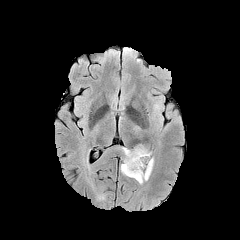
FLAIR MRI.
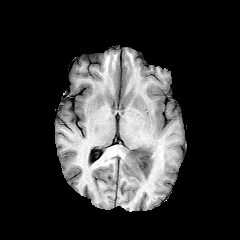
T1-weighted magnetic resonance.
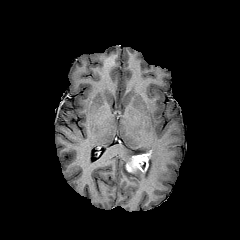
Post-contrast T1-weighted MR of the same slice.
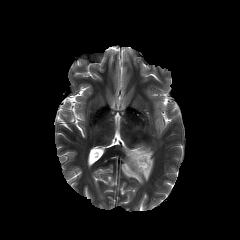
T2-weighted MRI.
Image size 240x240
Edema: x1=119 y1=144 x2=153 y2=184.
Enhancing tumor: x1=126 y1=150 x2=151 y2=172.